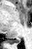

Medial temporal lobe. MRI.

{
  "posterior_hippocampus": [
    "<box>8,38,20,44</box>"
  ]
}